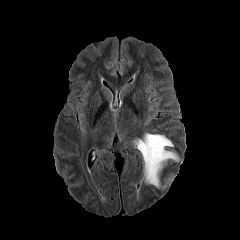
FLAIR MR image.
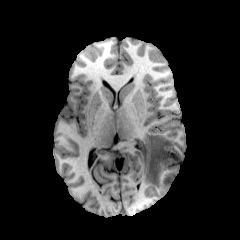
T1-weighted MR image of the same slice.
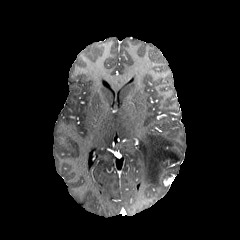
Same slice, post-contrast T1-weighted MR image.
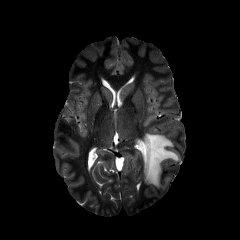
T2-weighted MRI.
Enhancing tumor: <box>163,176,174,185</box>.
Edema: <box>138,133,179,189</box>.